CT slice.

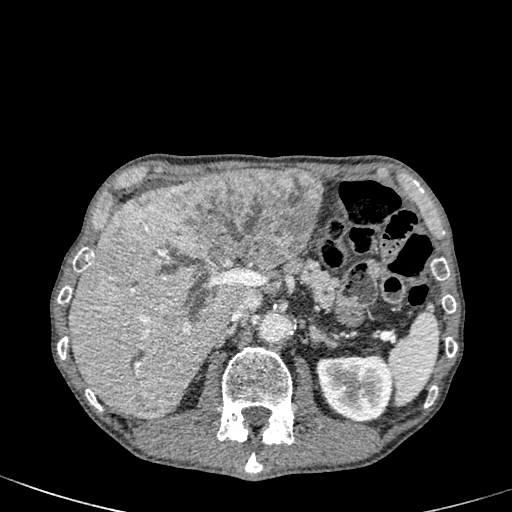

Annotated regions:
- liver: 69,179,249,417
- kidney: 318,357,396,420
- hepatic lesion: 164,317,175,327; 114,229,122,237; 134,393,148,408; 185,169,323,271